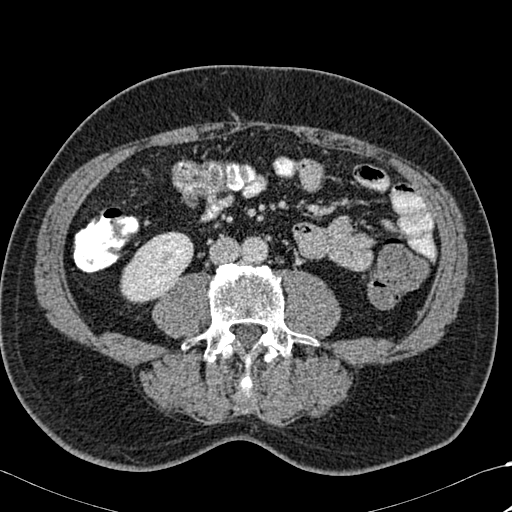

CT. Abdomen. 512x512.
- kidney: l=122, t=233, r=192, b=301
- bone: l=182, t=263, r=314, b=362; l=237, t=372, r=253, b=399